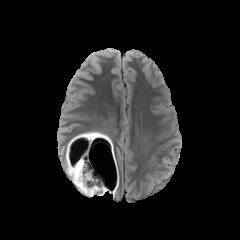
FLAIR magnetic resonance.
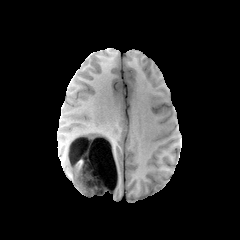
T1-weighted MRI of the same slice.
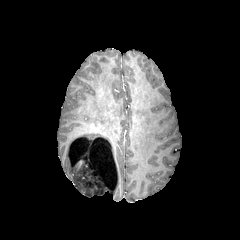
Post-contrast T1-weighted magnetic resonance.
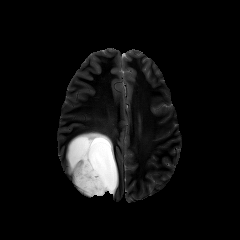
T2-weighted magnetic resonance.
240x240 px; Brain
The non-enhancing tumor core is at box(68, 133, 111, 194). 3 edema regions appear at box(97, 136, 115, 170); box(66, 131, 101, 196); box(108, 177, 116, 193).